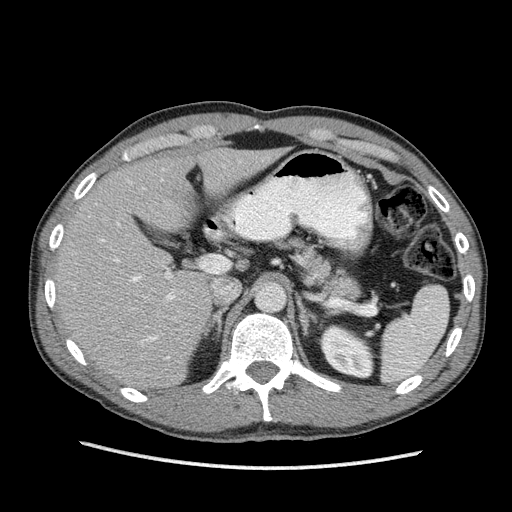

Computed tomography

2 liver regions appear at <box>217,195,241,219</box>, <box>50,146,291,390</box>. The kidney is at <box>322,327,371,376</box>.